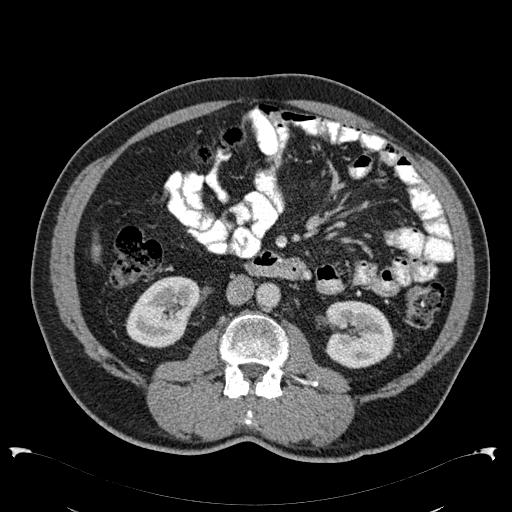 CT.

<segmentation>
  <liver>[92,234,100,263]</liver>
  <kidney>[323,301,393,368], [126,276,199,347]</kidney>
</segmentation>